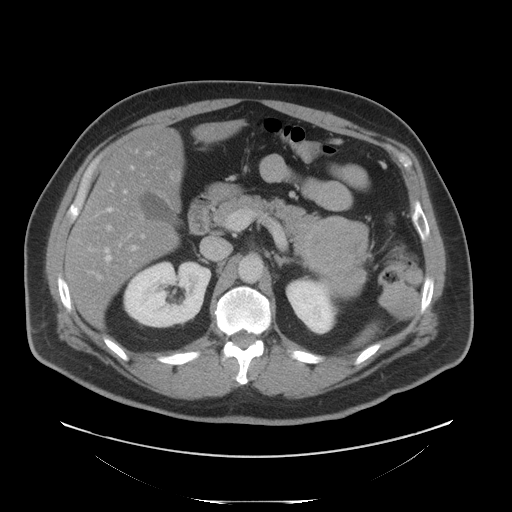 512x512 px | Computed tomography | Abdomen

The pancreatic tumor appears at region(302, 216, 367, 294). The pancreas lies within region(216, 195, 328, 268).